CT. Slice index 30. Abdomen. 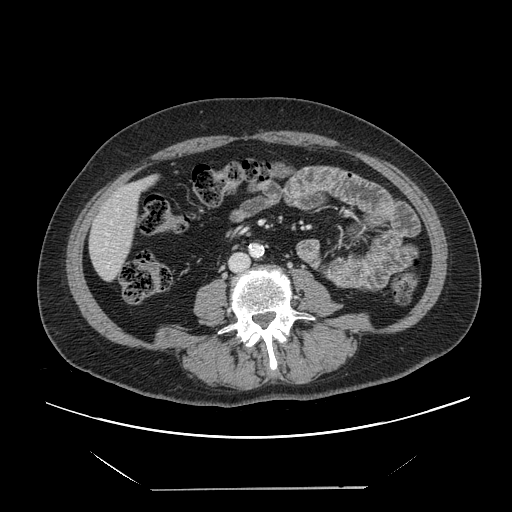 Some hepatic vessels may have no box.
{"hepatic_vessel": [{"x1": 106, "y1": 242, "x2": 106, "y2": 245}, {"x1": 106, "y1": 233, "x2": 108, "y2": 234}]}